CT scan slice; Abdomen; Slice index 48; 512x512
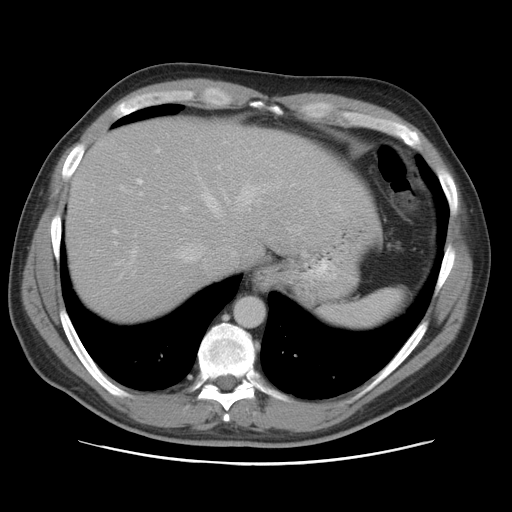

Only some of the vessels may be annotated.
6 hepatic vessel regions are bounded by 136,178,142,184; 178,243,205,260; 237,183,259,207; 181,207,187,210; 131,250,135,256; 201,187,220,216.